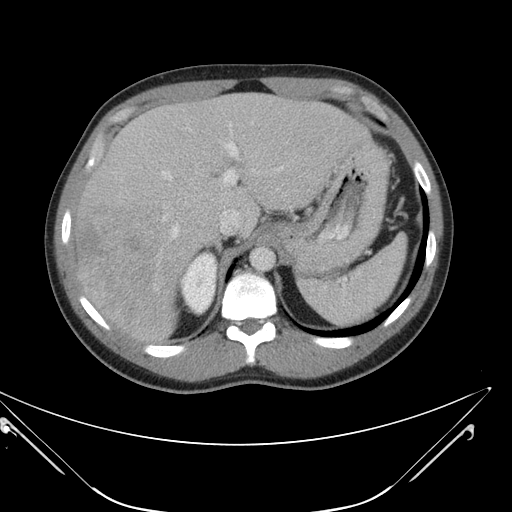

Liver | CT slice
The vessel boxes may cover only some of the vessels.
10 hepatic vessel regions appear at 277:166:282:170, 220:209:240:233, 252:168:254:171, 174:225:178:231, 222:170:236:184, 251:122:253:123, 229:122:231:125, 184:126:190:130, 225:141:237:155, 162:171:171:179. The liver tumor appears at 75:203:190:327.